Slice 27 of 141. CT slice. 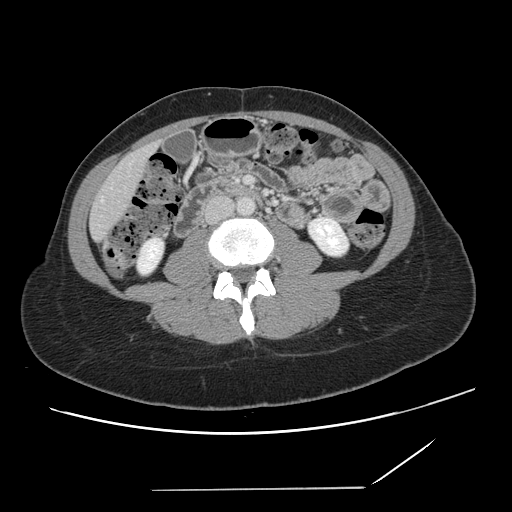 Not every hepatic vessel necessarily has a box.
hepatic_vessel:
  - x1=101 y1=198 x2=103 y2=201